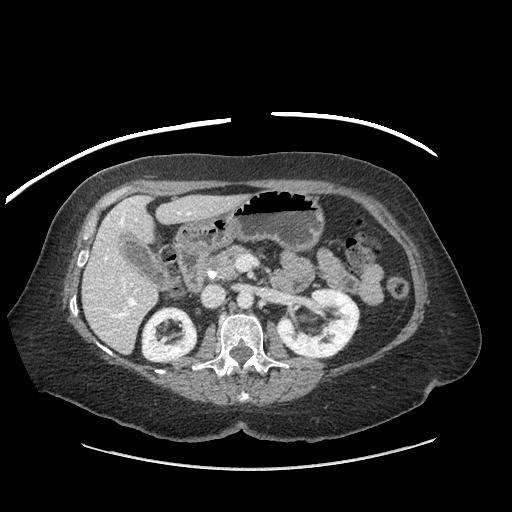
Abdomen | CT scan slice
Segmented structures:
- pancreatic tumor: region(213, 257, 227, 270)
- pancreas: region(195, 247, 247, 280)